Abdomen, CT
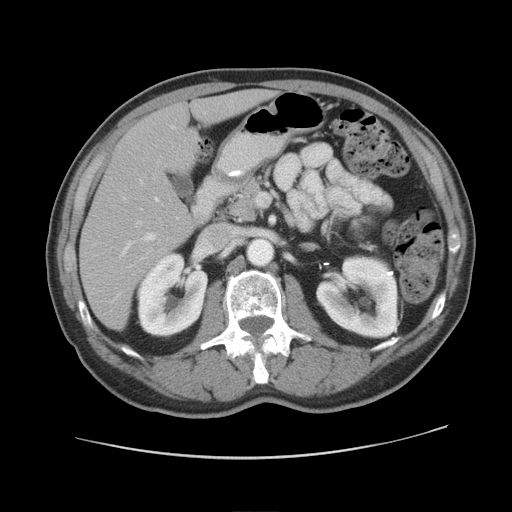
Pancreas = <box>226,175,265,224</box>.